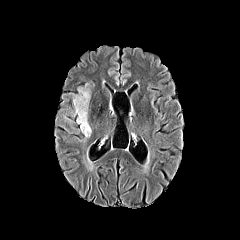
FLAIR MR.
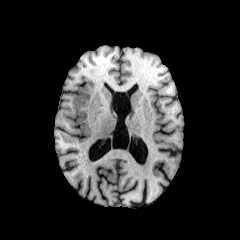
T1-weighted MR.
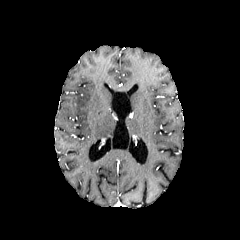
Post-contrast T1-weighted magnetic resonance of the same slice.
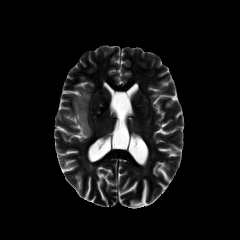
T2-weighted MRI.
240x240 px; Head
The edema lies within <bbox>61, 83, 91, 142</bbox>.